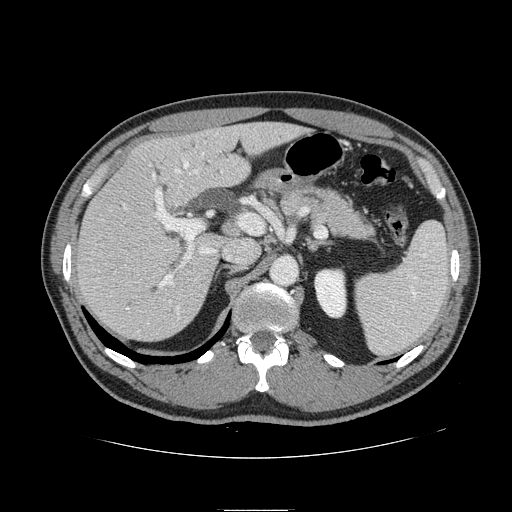 Computed tomography, 512x512 px

The pancreas appears at (281, 188, 374, 240).